FLAIR MR image.
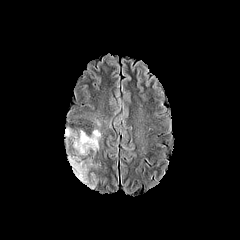
T1-weighted magnetic resonance.
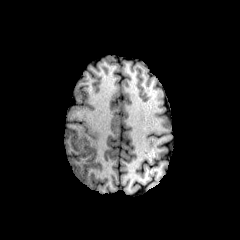
Post-contrast T1-weighted MRI.
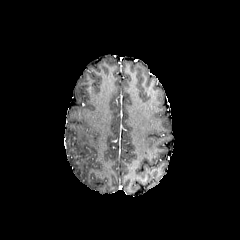
T2-weighted magnetic resonance.
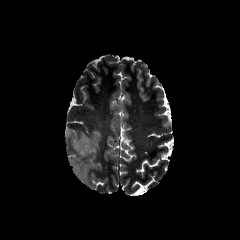
Image size 240x240
edema: 64, 129, 100, 184